Slice index 201, 512x512, CT slice
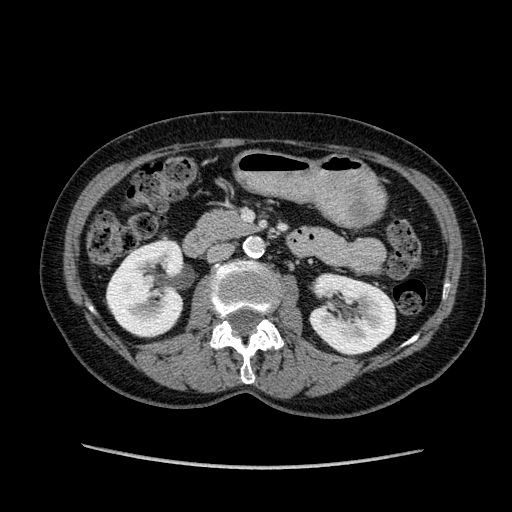 <segmentation>
  <kidney>{"x1": 311, "y1": 275, "x2": 394, "y2": 353}, {"x1": 107, "y1": 241, "x2": 181, "y2": 335}</kidney>
</segmentation>